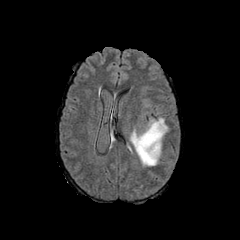
FLAIR MR image.
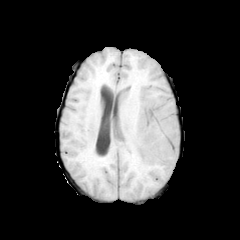
Same slice, T1-weighted MRI.
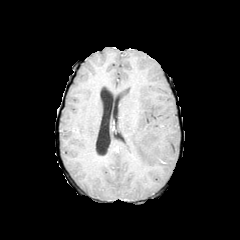
Same slice, post-contrast T1-weighted MR image.
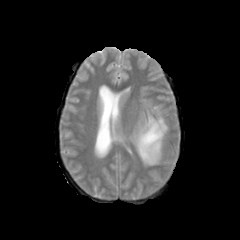
Same slice, T2-weighted magnetic resonance.
Brain.
Edema — <bbox>130, 107, 168, 166</bbox>.